Slice 38 of 99, Image size 512x512, CT image, Image width 388 mm 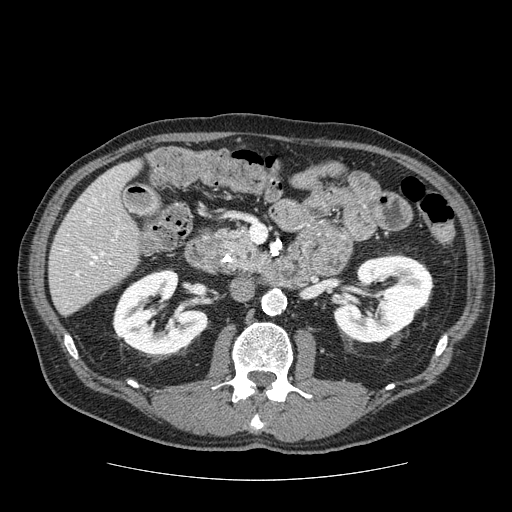 Annotated regions:
• pancreatic tumor: {"x1": 233, "y1": 241, "x2": 248, "y2": 249}
• pancreas: {"x1": 215, "y1": 227, "x2": 269, "y2": 273}